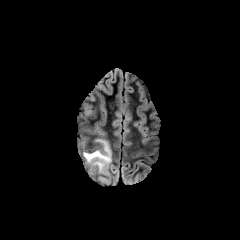
FLAIR MR.
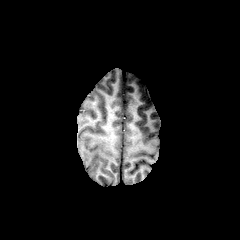
T1-weighted MR image of the same slice.
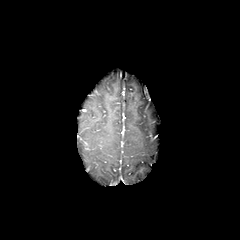
Post-contrast T1-weighted MR image of the same slice.
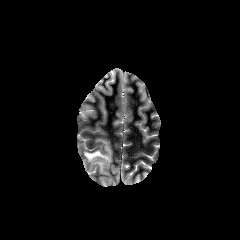
Same slice, T2-weighted MR.
Head
The edema is bounded by [x1=84, y1=139, x2=111, y2=173].